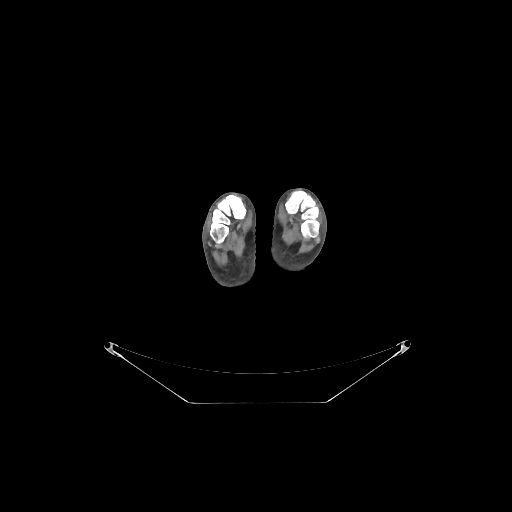
CT scan slice
{"bone": ["<box>285,190,319,239</box>", "<box>210,195,245,243</box>"]}